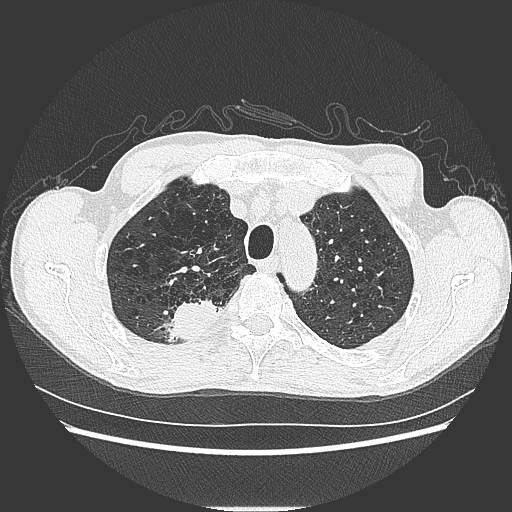

Image size 512x512; CT

Lung tumor — (left=152, top=295, right=227, bottom=343).